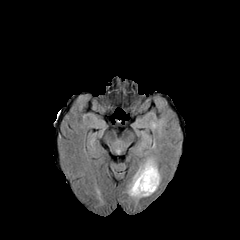
FLAIR MR image.
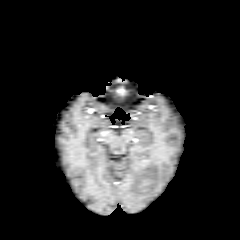
Same slice, T1-weighted MR.
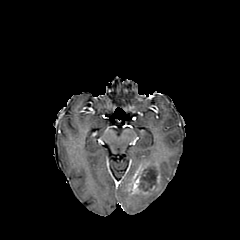
Same slice, post-contrast T1-weighted MRI.
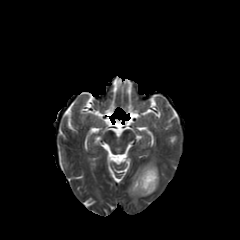
Same slice, T2-weighted magnetic resonance.
The edema is at 127 157 160 198. The non-enhancing tumor core is at 140 168 156 190. The enhancing tumor is located at 133 174 141 190.